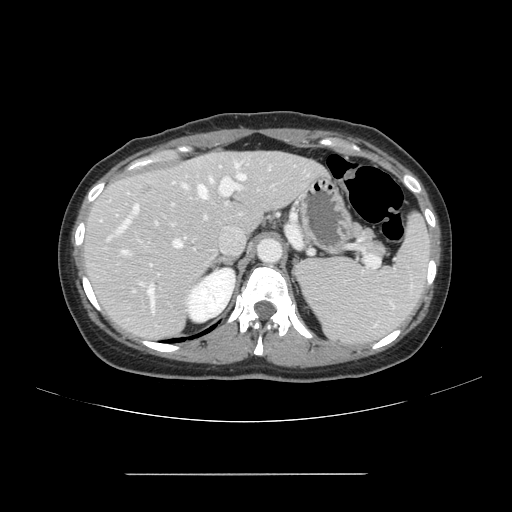 Liver | CT slice
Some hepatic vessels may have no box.
Segmented structures:
• hepatic vessel (most prominent 15 of 16): {"x1": 122, "y1": 250, "x2": 128, "y2": 253}, {"x1": 220, "y1": 178, "x2": 239, "y2": 195}, {"x1": 132, "y1": 204, "x2": 138, "y2": 214}, {"x1": 152, "y1": 310, "x2": 153, "y2": 313}, {"x1": 108, "y1": 237, "x2": 110, "y2": 239}, {"x1": 182, "y1": 184, "x2": 187, "y2": 187}, {"x1": 147, "y1": 287, "x2": 154, "y2": 308}, {"x1": 198, "y1": 185, "x2": 207, "y2": 198}, {"x1": 234, "y1": 162, "x2": 241, "y2": 167}, {"x1": 117, "y1": 218, "x2": 130, "y2": 232}, {"x1": 204, "y1": 217, "x2": 206, "y2": 218}, {"x1": 209, "y1": 177, "x2": 212, "y2": 181}, {"x1": 269, "y1": 167, "x2": 270, "y2": 169}, {"x1": 174, "y1": 239, "x2": 181, "y2": 247}, {"x1": 237, "y1": 174, "x2": 245, "y2": 179}